512x512. CT image. Slice 438 of 826.
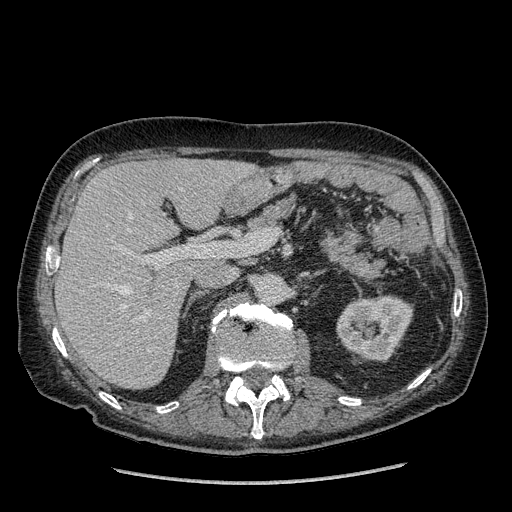
Liver: bounding box [55,158,256,389].
Kidney: bounding box [336,296,412,360].